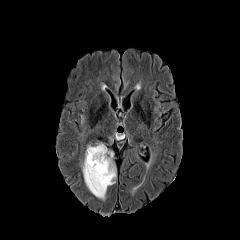
FLAIR magnetic resonance.
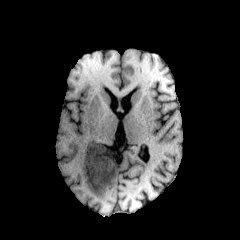
Same slice, T1-weighted magnetic resonance.
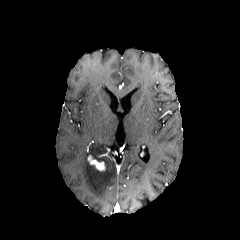
Post-contrast T1-weighted magnetic resonance.
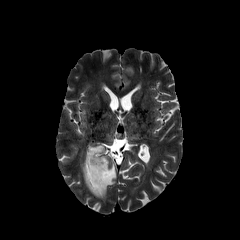
T2-weighted MR.
Head
Edema at (87,142,107,154), (80,152,116,200).
Enhancing tumor at (87,155,106,171).
Non-enhancing tumor core at (92,150,107,161).